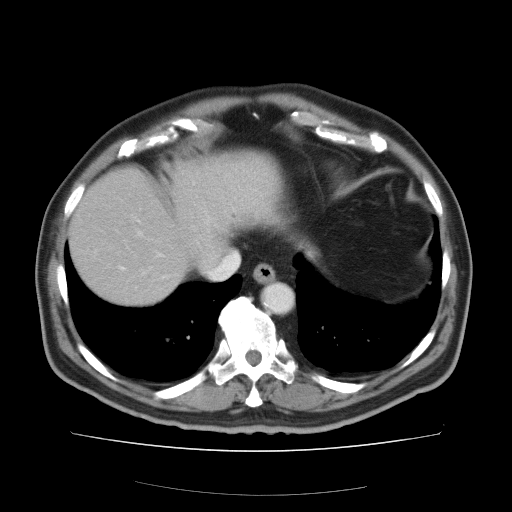

Liver; CT image
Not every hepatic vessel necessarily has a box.
<segmentation>
  <hepatic_vessel>120 266 123 269</hepatic_vessel>
</segmentation>